FLAIR MRI.
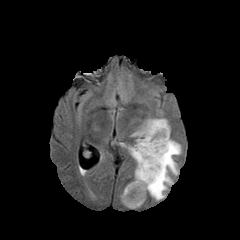
T1-weighted MR image.
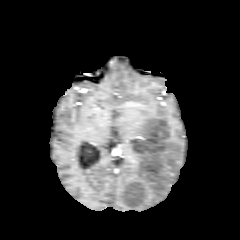
Post-contrast T1-weighted MRI.
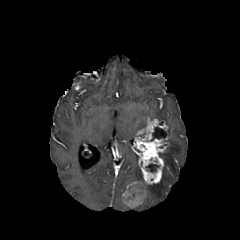
T2-weighted MR image.
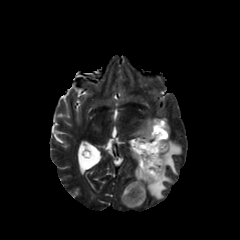
240x240 px. Head.
Non-enhancing tumor core: x1=151, y1=127, x2=167, y2=140; x1=148, y1=164, x2=158, y2=172.
Enhancing tumor: x1=121, y1=119, x2=169, y2=207.
Edema: x1=126, y1=146, x2=141, y2=179; x1=146, y1=138, x2=181, y2=200.